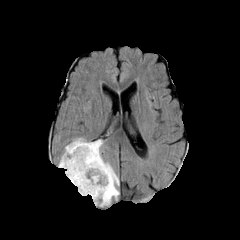
FLAIR MR.
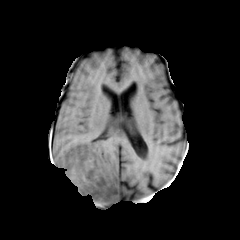
T1-weighted MRI of the same slice.
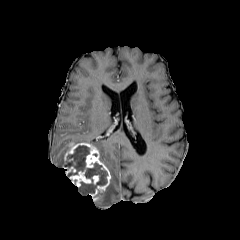
Post-contrast T1-weighted MRI.
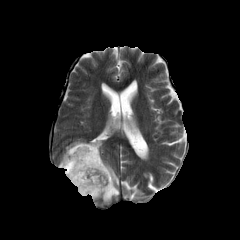
T2-weighted MRI.
Head. 240x240 px.
<segmentation>
  <edema>[75, 148, 86, 157], [91, 140, 119, 206], [59, 144, 69, 167], [78, 183, 93, 195]</edema>
  <enhancing_tumor>[63, 166, 76, 173], [64, 142, 111, 200], [69, 169, 99, 186]</enhancing_tumor>
  <non-enhancing_tumor_core>[64, 145, 107, 192]</non-enhancing_tumor_core>
</segmentation>